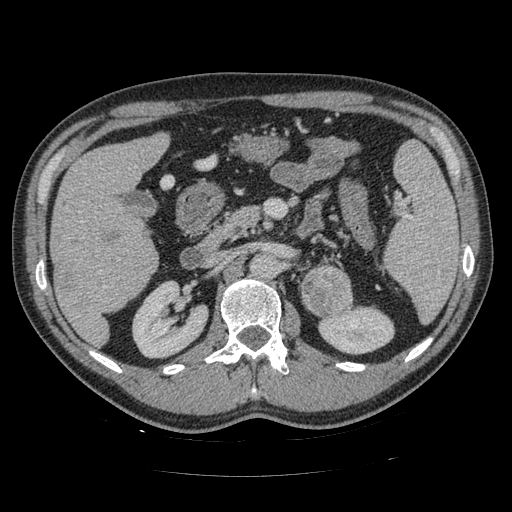
CT slice | Abdomen
Annotated regions:
* pancreatic tumor: [x1=301, y1=265, x2=353, y2=317]
* pancreas: [x1=224, y1=206, x2=259, y2=235]